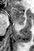

MRI slice | 34x51 px
<segmentation>
  <posterior_hippocampus><box>20,25,24,26</box></posterior_hippocampus>
  <anterior_hippocampus><box>10,7,25,24</box></anterior_hippocampus>
</segmentation>